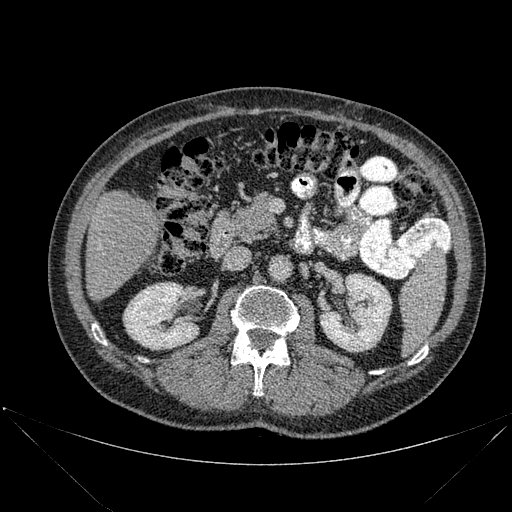 Computed tomography | Abdomen

Bone — box=[231, 286, 299, 395]; box=[408, 345, 428, 364]; box=[92, 324, 106, 344].
Liver — box=[86, 190, 157, 299].
Kidney — box=[320, 274, 391, 351]; box=[123, 282, 198, 349].